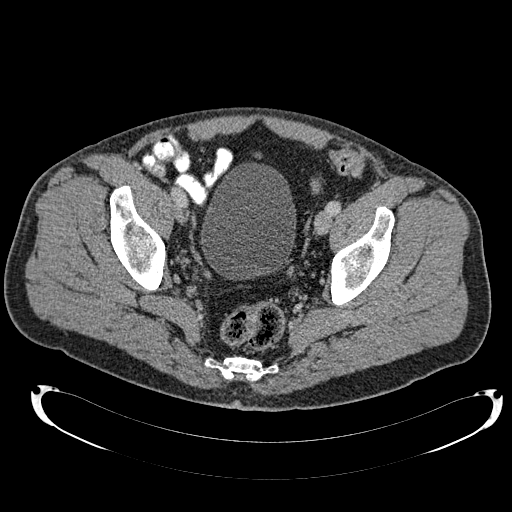 512x512 px; Pelvis; CT scan slice
{"urinary_bladder": ["(x1=200, y1=162, x2=296, y2=279)"]}